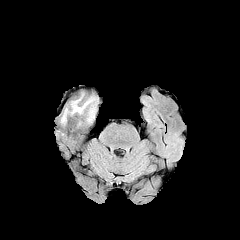
FLAIR magnetic resonance.
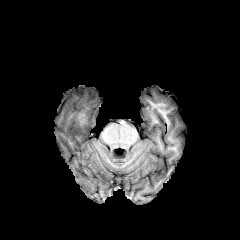
T1-weighted MR of the same slice.
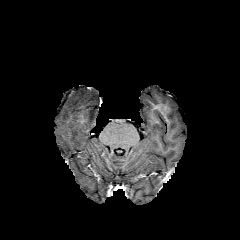
Same slice, post-contrast T1-weighted magnetic resonance.
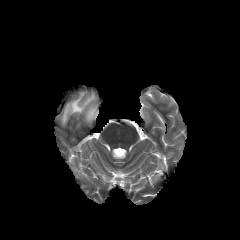
T2-weighted magnetic resonance of the same slice.
Head
edema: 86,104,96,123; 61,93,97,125